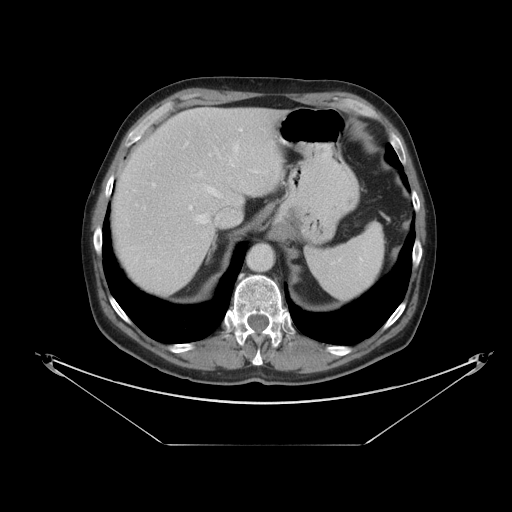
CT scan slice
spleen:
  - [x1=307, y1=223, x2=384, y2=299]